CT scan slice; 512x512 px 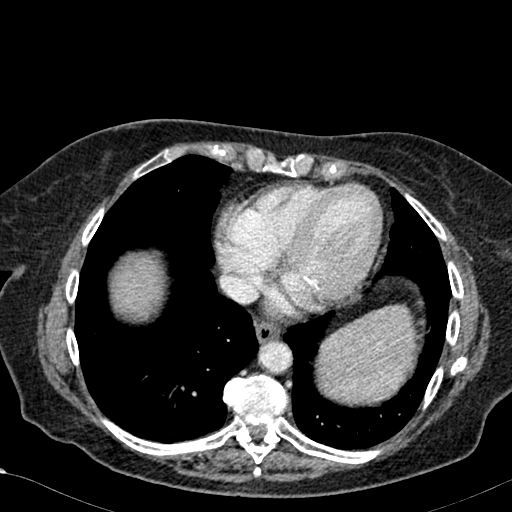

Liver at box(115, 265, 156, 309).